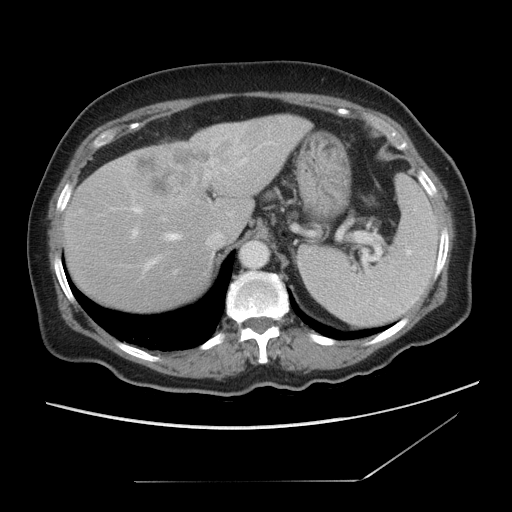 CT image

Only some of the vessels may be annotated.
8 hepatic vessel regions are located at <box>210,159,215,165</box>, <box>207,241,210,244</box>, <box>136,209,138,211</box>, <box>207,172,209,175</box>, <box>166,234,180,240</box>, <box>223,168,225,169</box>, <box>146,260,156,268</box>, <box>217,233,221,236</box>. The liver tumor is located at <box>137,144,208,196</box>.